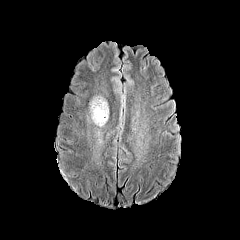
FLAIR MR.
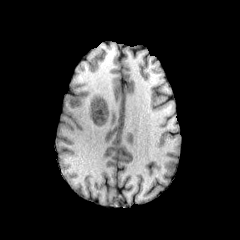
T1-weighted MR.
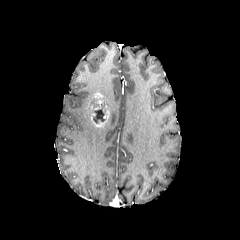
Post-contrast T1-weighted MRI.
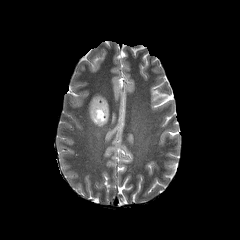
T2-weighted magnetic resonance of the same slice.
The non-enhancing tumor core is located at left=89, top=97, right=109, bottom=124. 2 enhancing tumor regions are bounded by left=89, top=105, right=109, bottom=126; left=92, top=93, right=103, bottom=108.